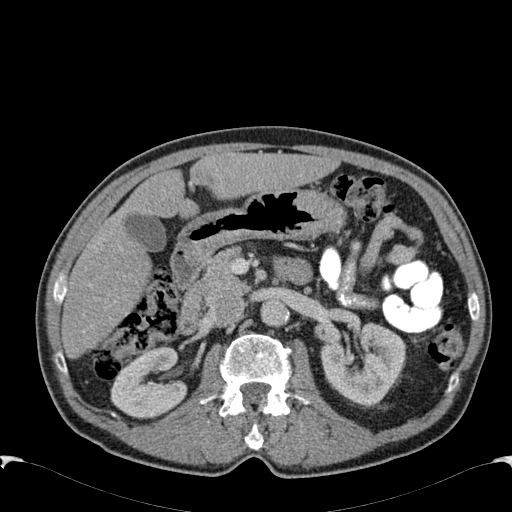

Computed tomography
<segmentation>
  <kidney>x1=321 y1=323 x2=404 y2=405, x1=111 y1=347 x2=186 y2=417</kidney>
  <liver>x1=62 y1=171 x2=197 y2=359, x1=191 y1=153 x2=338 y2=198</liver>
</segmentation>